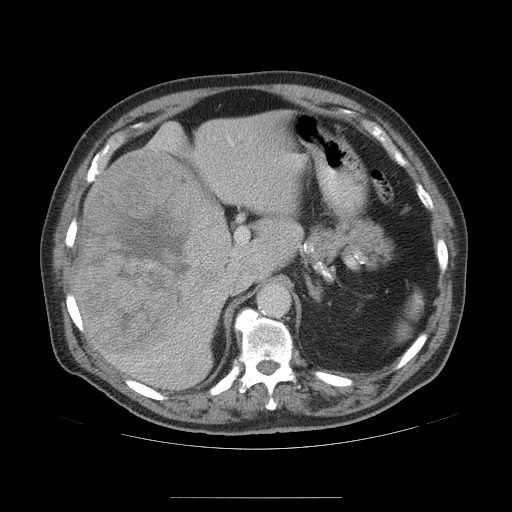

CT slice

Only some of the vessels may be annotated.
5 hepatic vessel regions appear at [196, 317, 197, 321], [163, 356, 165, 357], [155, 359, 159, 361], [228, 137, 233, 145], [235, 227, 248, 243]. The liver tumor appears at [72, 151, 224, 356].